Brain, Slice 103 of 155
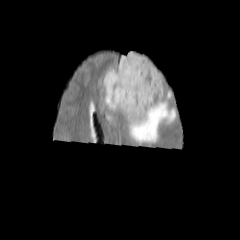
FLAIR MR image.
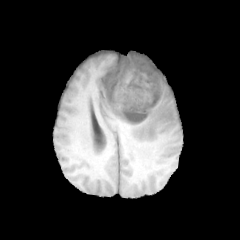
T1-weighted MR.
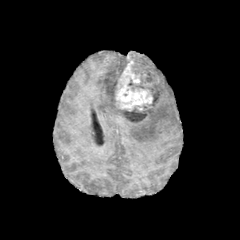
Post-contrast T1-weighted MRI.
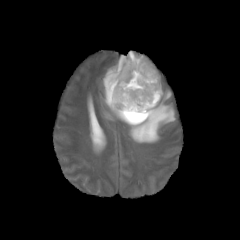
T2-weighted MR of the same slice.
Non-enhancing tumor core = bbox=[128, 53, 161, 102]; bbox=[121, 104, 154, 122]; bbox=[104, 62, 127, 105].
Edema = bbox=[102, 55, 127, 90]; bbox=[106, 74, 175, 143].
Enhancing tumor = bbox=[115, 56, 152, 111].